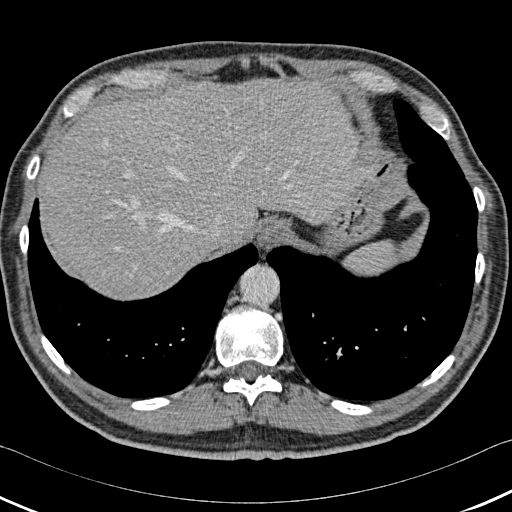

CT | 512x512 px | Liver
Liver = 38:78:370:298.
Lung = 28:198:258:399, 266:94:477:403.
Bone = 41:336:69:373, 474:187:484:211, 20:225:28:253, 216:307:282:367, 430:114:449:139, 475:253:484:282, 223:375:281:405, 131:398:169:410, 27:156:39:179, 331:400:371:415, 422:355:454:386.